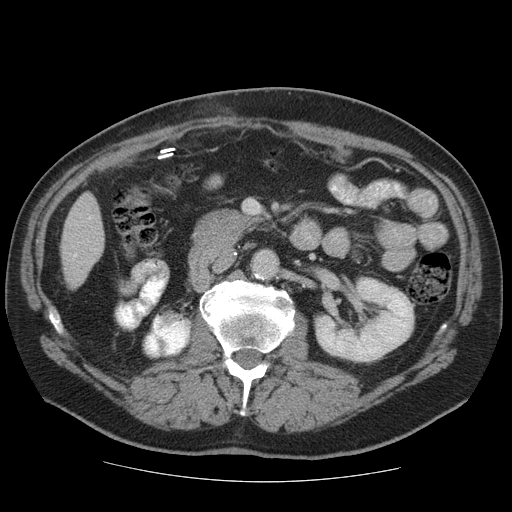

Abdomen. CT slice.
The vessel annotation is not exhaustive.
hepatic vessel: (89,215,91,218)